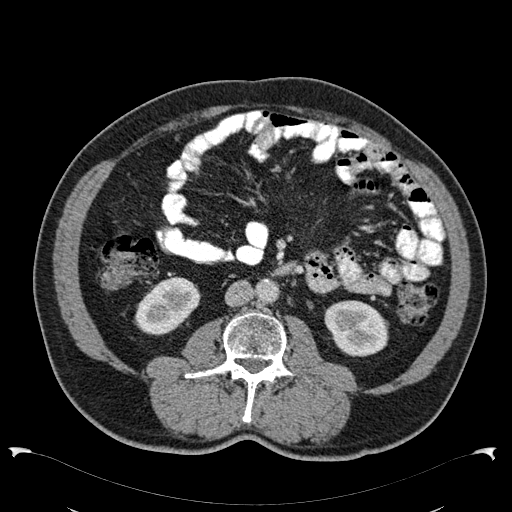
Computed tomography
Segmented structures:
- kidney: <bbox>325, 301, 387, 356</bbox>, <bbox>135, 277, 199, 334</bbox>